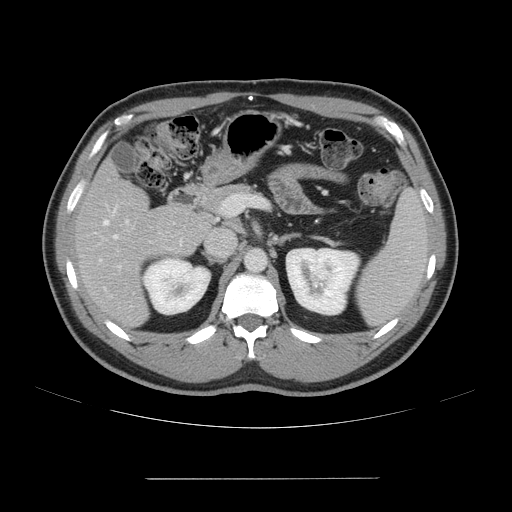 Abdomen; 512x512 px; CT
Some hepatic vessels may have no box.
<segmentation>
  <hepatic_vessel><bbox>126, 220, 128, 223</bbox>, <bbox>117, 266, 120, 267</bbox>, <bbox>99, 259, 101, 260</bbox>, <bbox>113, 205, 116, 214</bbox>, <bbox>104, 288, 106, 290</bbox>, <bbox>104, 220, 108, 224</bbox>, <bbox>114, 235, 117, 238</bbox></hepatic_vessel>
</segmentation>